Liver | 512x512 px | CT scan slice | Slice 430/811

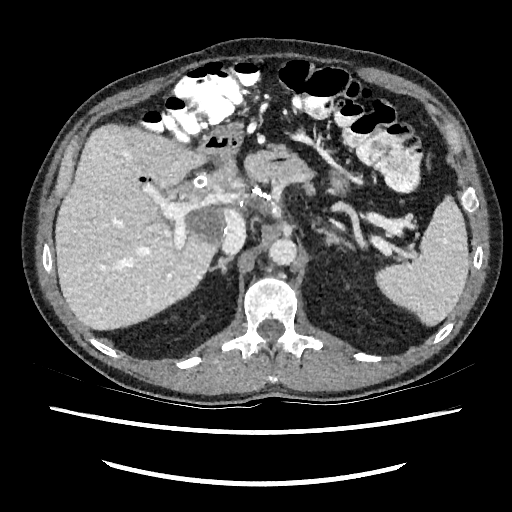 liver_lesion:
  - 190 209 221 242
  - 172 167 236 200
liver:
  - 165 194 180 199
  - 230 170 242 190
  - 55 126 216 328
  - 220 152 236 168